Head | Field of view 240x240 mm
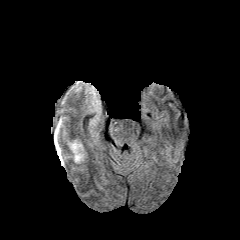
FLAIR magnetic resonance.
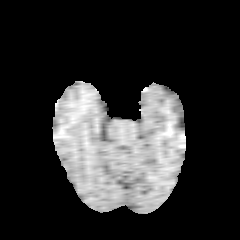
T1-weighted MR image of the same slice.
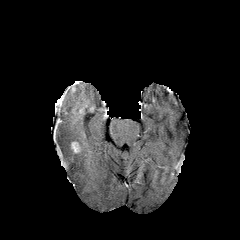
Post-contrast T1-weighted MR of the same slice.
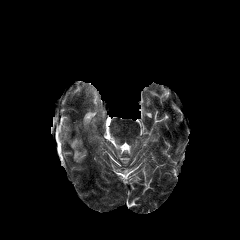
Same slice, T2-weighted magnetic resonance.
- enhancing tumor: <bbox>72, 142, 78, 152</bbox>
- edema: <bbox>68, 139, 85, 162</bbox>, <bbox>59, 146, 68, 163</bbox>